Pelvis | Slice index 115 | Image size 512x512 | CT scan slice
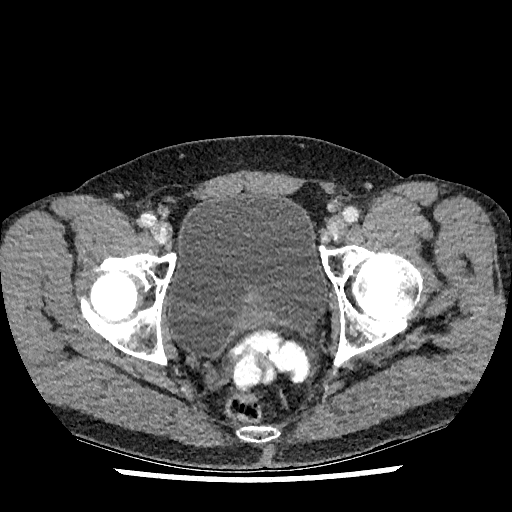 urinary_bladder:
  - bbox(166, 196, 328, 354)